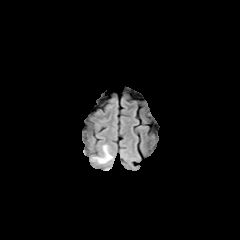
FLAIR magnetic resonance.
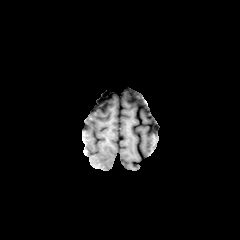
Same slice, T1-weighted MR image.
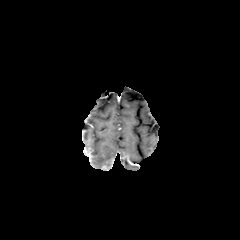
Post-contrast T1-weighted MR.
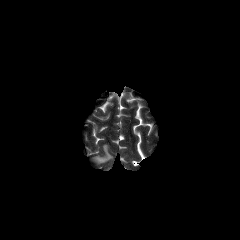
T2-weighted MRI.
Brain; Image size 240x240
The edema lies within rect(92, 145, 112, 164).